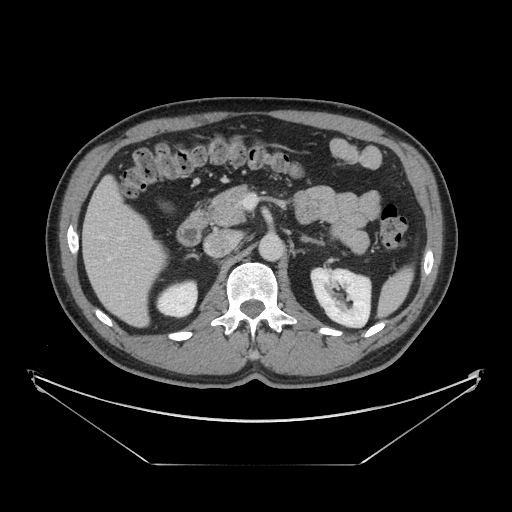
512x512 px, CT scan slice
pancreas: bbox=[207, 185, 249, 226]